Slice index 60; Image width 240 mm; 240x240
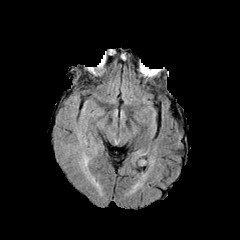
FLAIR MRI.
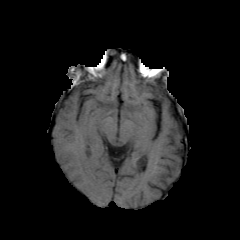
T1-weighted MR image.
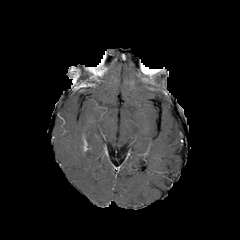
Post-contrast T1-weighted MR image.
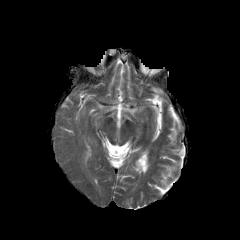
T2-weighted MRI of the same slice.
<segmentation>
  <edema>[87, 172, 98, 184], [80, 151, 92, 168]</edema>
</segmentation>